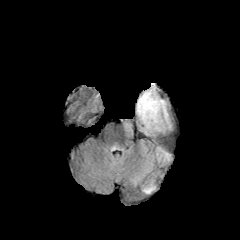
FLAIR MR image.
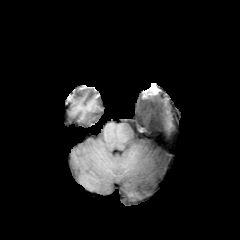
Same slice, T1-weighted MR image.
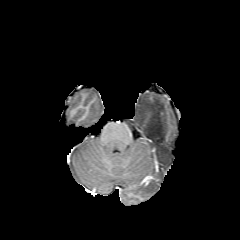
Same slice, post-contrast T1-weighted magnetic resonance.
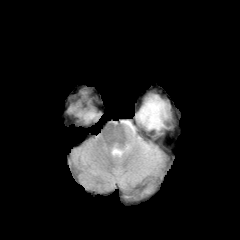
T2-weighted MR of the same slice.
Head
edema:
  - bbox=[158, 146, 168, 166]
  - bbox=[142, 180, 155, 193]
  - bbox=[124, 91, 170, 183]
non-enhancing_tumor_core:
  - bbox=[142, 101, 164, 129]
  - bbox=[146, 132, 162, 169]